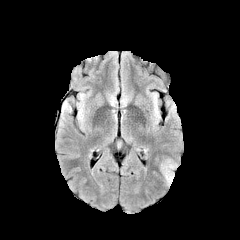
FLAIR MR image.
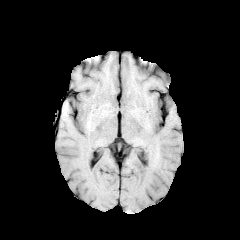
T1-weighted MRI of the same slice.
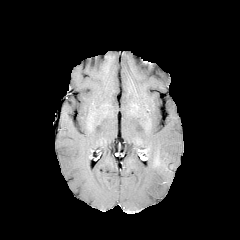
Post-contrast T1-weighted MR of the same slice.
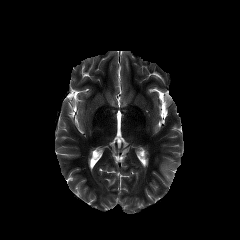
Same slice, T2-weighted MRI.
Head, Image size 240x240
<segmentation>
  <edema>box=[161, 159, 176, 184]</edema>
</segmentation>